Computed tomography 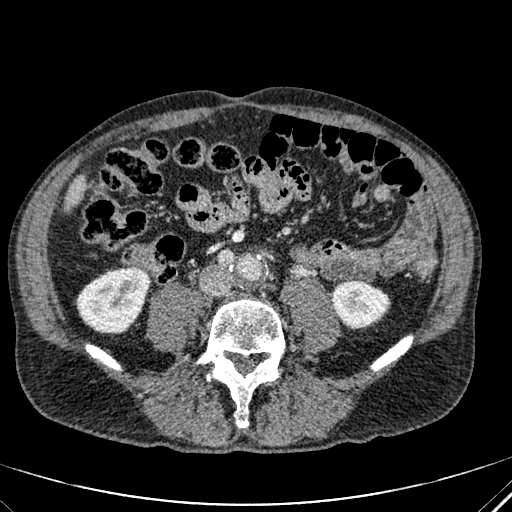

{
  "kidney": [
    "box(333, 281, 387, 327)",
    "box(78, 268, 149, 332)"
  ],
  "liver": [
    "box(65, 175, 85, 206)"
  ]
}